CT image; Liver; 512x512 px
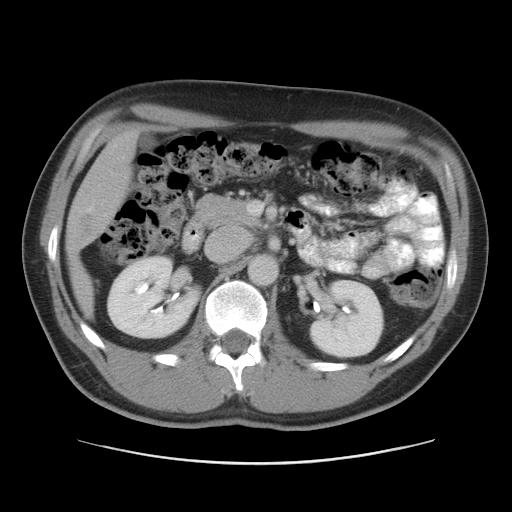

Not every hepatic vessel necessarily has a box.
<segmentation>
  <liver_tumor>(76, 213, 95, 243)</liver_tumor>
  <hepatic_vessel>(87, 209, 90, 211)</hepatic_vessel>
</segmentation>